Slice index 36; CT scan slice; Abdomen

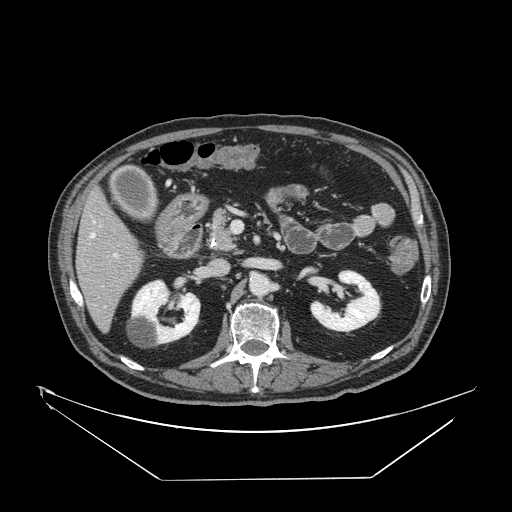

Pancreas at 203:206:240:253.